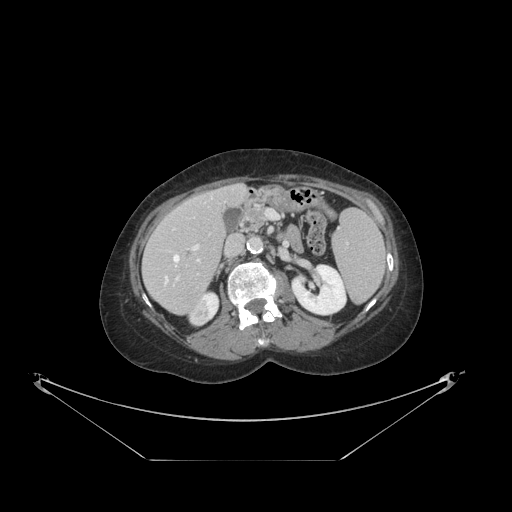
CT image, Liver
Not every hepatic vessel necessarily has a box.
5 hepatic vessel regions are bounded by (191, 245, 197, 249), (197, 259, 199, 260), (173, 255, 178, 262), (164, 277, 168, 284), (176, 276, 178, 278).